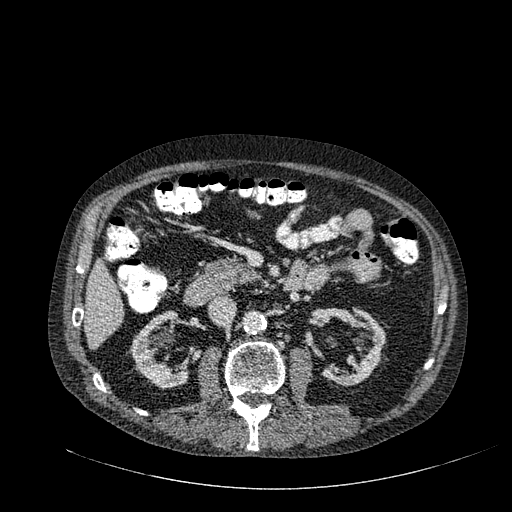 CT scan slice.
The liver is located at region(85, 259, 121, 349). 3 kidney regions are located at region(190, 317, 204, 328); region(129, 310, 188, 389); region(321, 308, 385, 386).